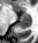
Hippocampus | Image size 38x43 | MR image

Anterior hippocampus: bbox=[21, 13, 30, 19].
Posterior hippocampus: bbox=[18, 20, 30, 28].